240x240; Brain
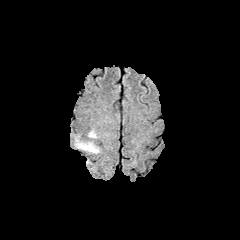
FLAIR MR.
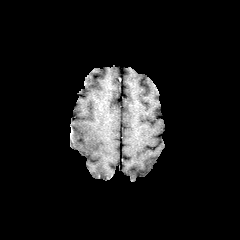
T1-weighted magnetic resonance of the same slice.
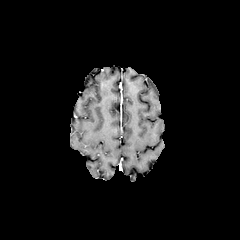
Post-contrast T1-weighted MR.
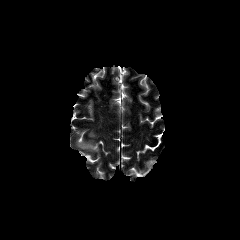
T2-weighted MR image of the same slice.
The edema lies within (75,130,99,163).